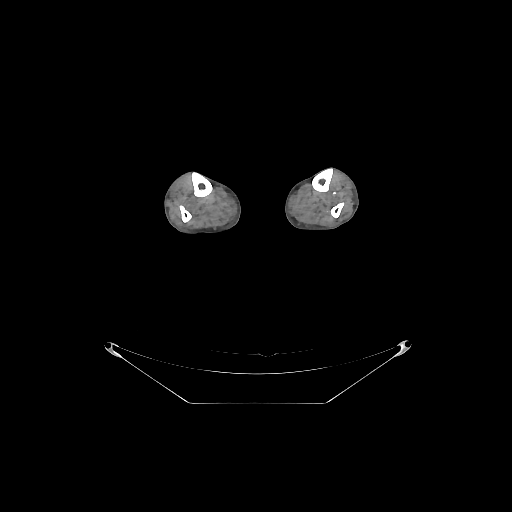

CT image. Image size 512x512.

Bone: bounding box [331, 202, 343, 217], [312, 168, 332, 191], [179, 205, 191, 222], [191, 172, 212, 196].